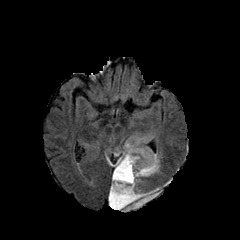
FLAIR MR image.
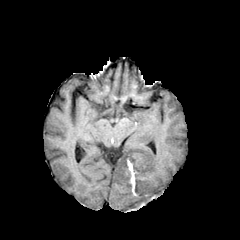
T1-weighted MR image.
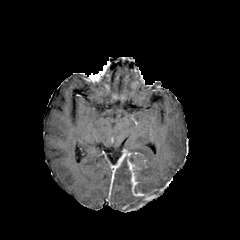
Post-contrast T1-weighted MRI of the same slice.
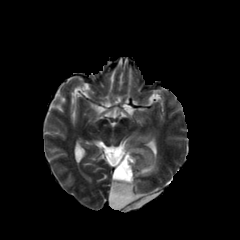
T2-weighted MRI.
240x240; Brain
non-enhancing_tumor_core:
  - (x1=106, y1=147, x2=127, y2=165)
  - (x1=122, y1=200, x2=142, y2=209)
  - (x1=114, y1=158, x2=131, y2=181)
  - (x1=128, y1=152, x2=140, y2=177)
edema:
  - (x1=122, y1=142, x2=161, y2=199)
  - (x1=109, y1=178, x2=149, y2=210)
enhancing_tumor:
  - (x1=134, y1=192, x2=153, y2=199)
  - (x1=112, y1=149, x2=137, y2=193)